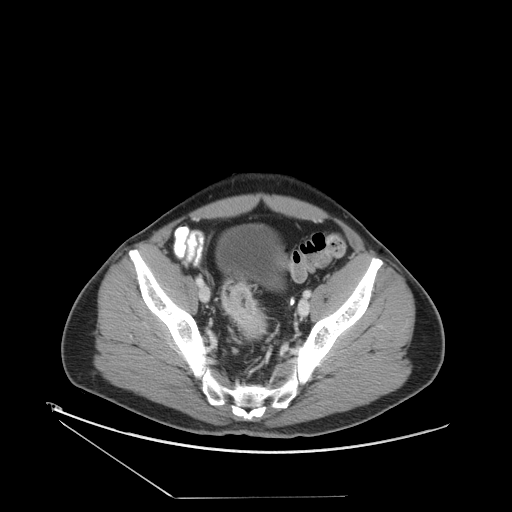 CT scan slice; Image size 512x512
Colon tumor = box(221, 283, 264, 333).